Slice index 71. Head.
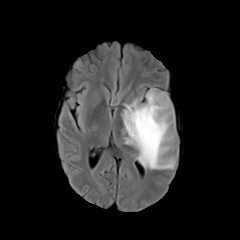
FLAIR magnetic resonance.
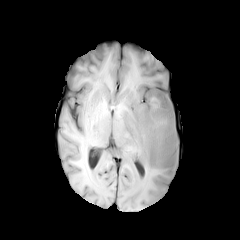
T1-weighted MR image of the same slice.
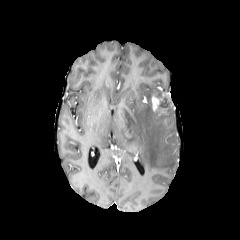
Post-contrast T1-weighted MRI.
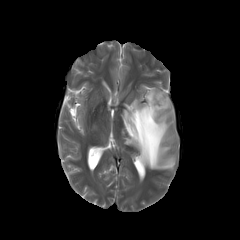
T2-weighted MRI of the same slice.
- non-enhancing tumor core: {"x1": 150, "y1": 88, "x2": 174, "y2": 117}
- enhancing tumor: {"x1": 152, "y1": 96, "x2": 159, "y2": 110}
- edema: {"x1": 120, "y1": 85, "x2": 178, "y2": 173}